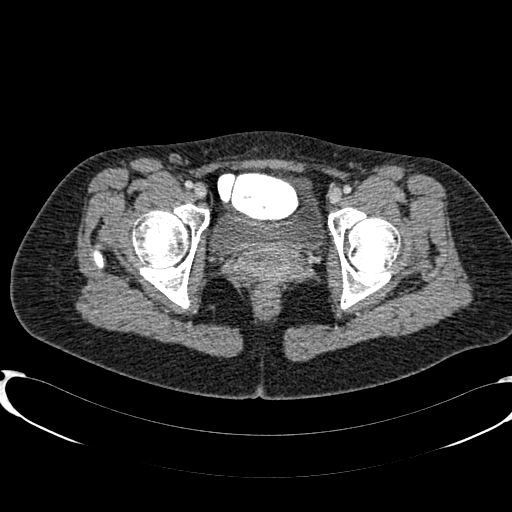

CT image | 512x512 px
Urinary bladder: <box>219,191,321,254</box>.